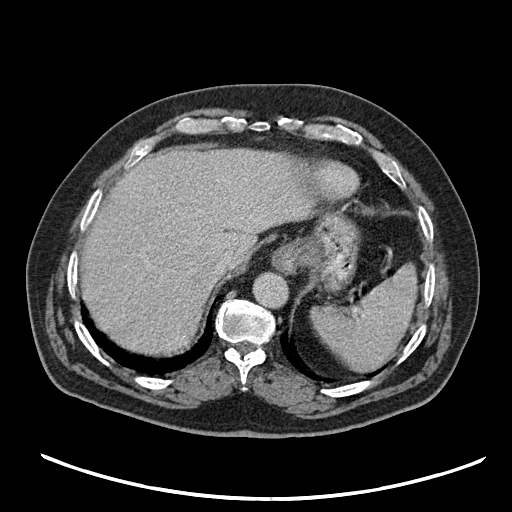

CT scan slice
Annotated regions:
* spleen: 313 267 415 370